FLAIR MR.
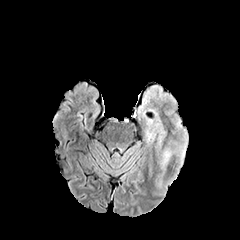
T1-weighted MR.
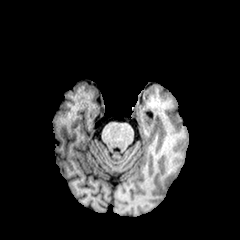
Post-contrast T1-weighted magnetic resonance.
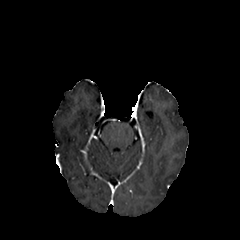
T2-weighted MR.
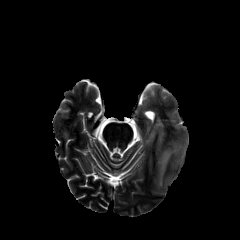
240x240
Annotated regions:
- edema: <box>163,151,173,164</box>